Abdomen. Image size 512x512. CT slice.
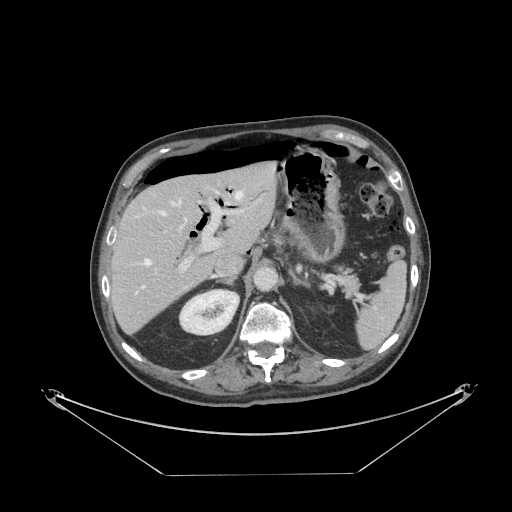
pancreas:
  - region(340, 272, 358, 295)